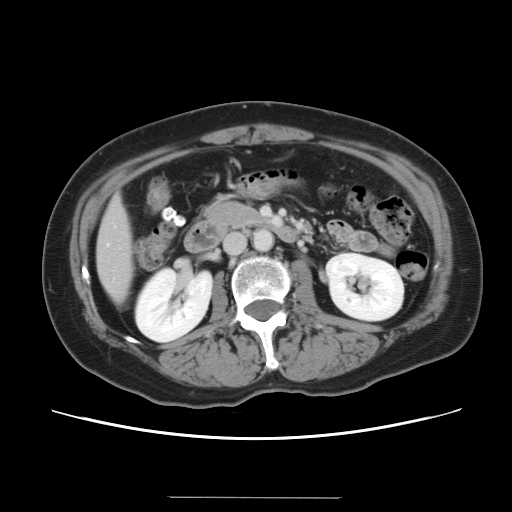
CT slice, Image size 512x512, Liver

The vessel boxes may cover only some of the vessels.
<segmentation>
  <hepatic_vessel>x1=113 y1=279 x2=114 y2=280, x1=107 y1=244 x2=108 y2=245</hepatic_vessel>
</segmentation>